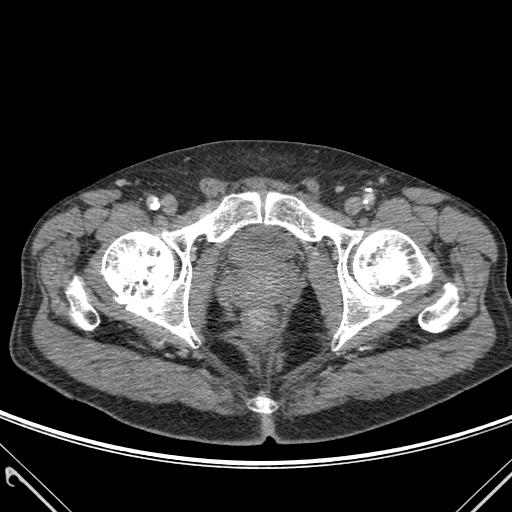 CT slice, 512x512 px

4 bone regions appear at [x1=101, y1=192, x2=432, y2=349], [x1=254, y1=397, x2=271, y2=412], [x1=418, y1=283, x2=458, y2=332], [x1=66, y1=277, x2=98, y2=329].